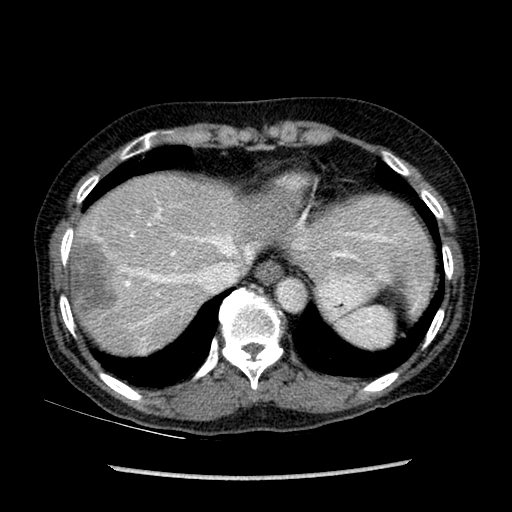
Image size 512x512. CT image. liver:
  - <box>71,173,433,355</box>
liver_lesion:
  - <box>69,241,119,310</box>